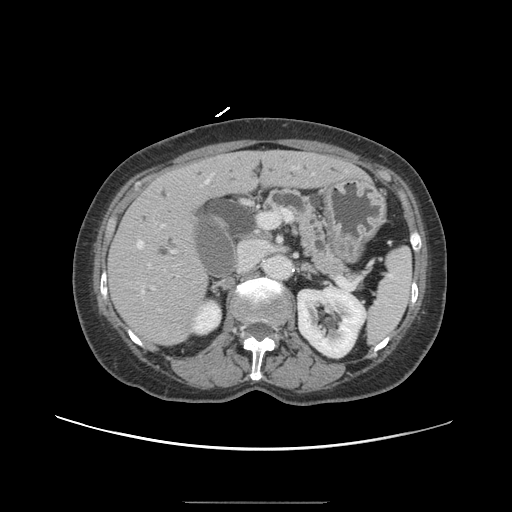
CT

pancreas: x1=268 y1=190 x2=348 y2=275